Image size 512x512, Slice 166/245, Field of view 386 mm wide, 2.00 mm slice spacing, Abdomen, CT slice

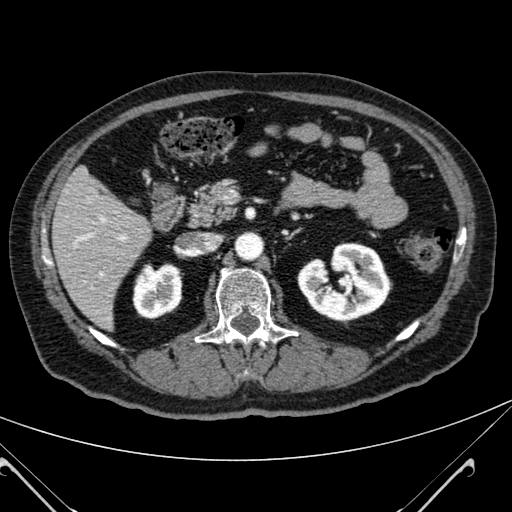

Kidney = [x1=299, y1=244, x2=389, y2=319], [x1=134, y1=265, x2=180, y2=317].
Liver = [x1=50, y1=176, x2=148, y2=327].